Head. Slice 101/155.
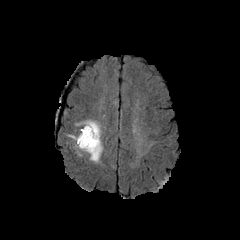
FLAIR magnetic resonance.
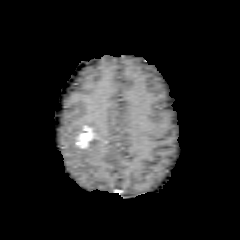
T1-weighted MR.
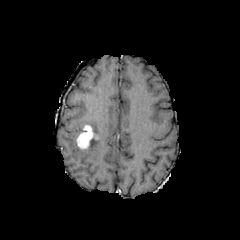
Post-contrast T1-weighted MRI.
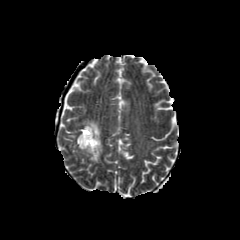
T2-weighted MRI.
<segmentation>
  <edema><bbox>68, 129, 81, 140</bbox>, <bbox>75, 120, 102, 162</bbox></edema>
  <enhancing_tumor><bbox>76, 124, 99, 149</bbox></enhancing_tumor>
</segmentation>